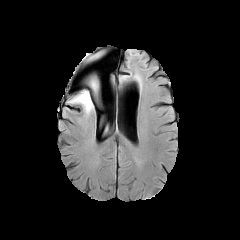
FLAIR MRI.
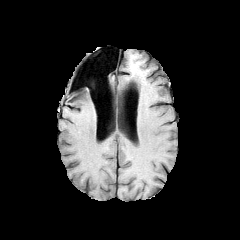
T1-weighted MR.
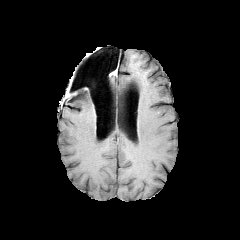
Same slice, post-contrast T1-weighted MR image.
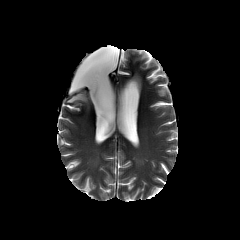
T2-weighted MRI.
The edema lies within bbox=[67, 90, 94, 115].